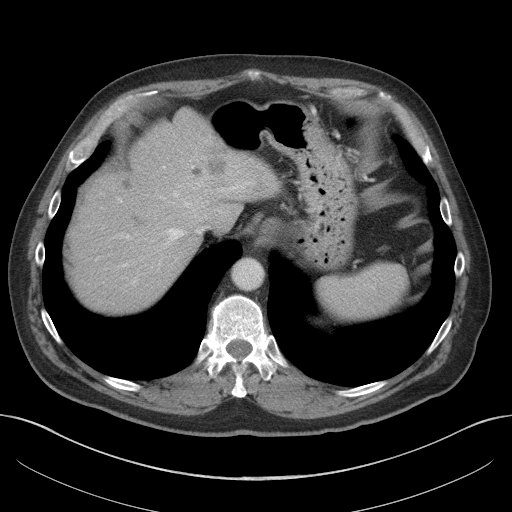 512x512 px | CT slice

* liver: [64, 110, 274, 315]
* liver lesion: [122, 179, 132, 189], [193, 167, 200, 174], [208, 159, 225, 175], [133, 216, 142, 224]